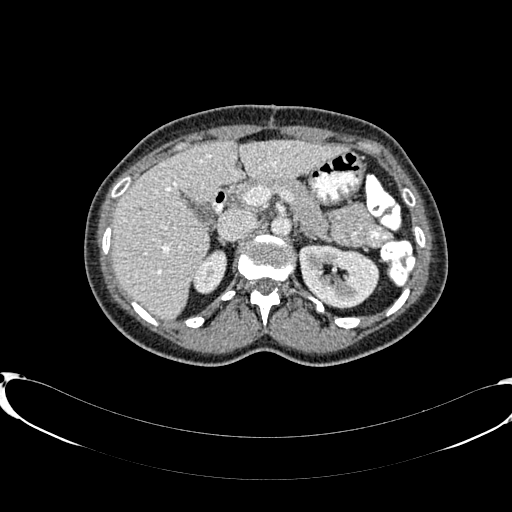 Computed tomography; Abdomen
Liver at {"x1": 111, "y1": 141, "x2": 348, "y2": 318}.
Kidney at {"x1": 300, "y1": 246, "x2": 377, "y2": 306}, {"x1": 196, "y1": 254, "x2": 224, "y2": 291}.